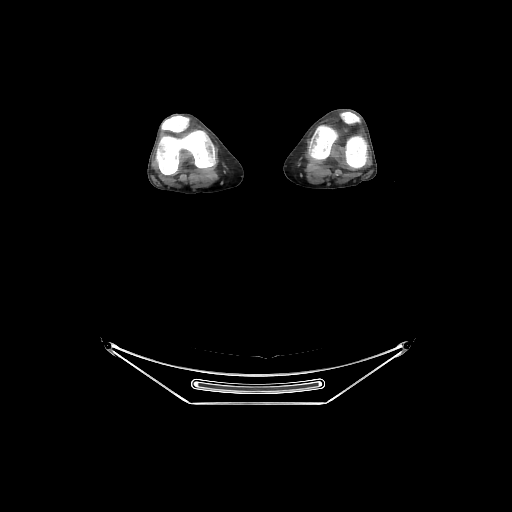 CT slice. 512x512 px. 4 bone regions are bounded by [341,112,359,123], [161,115,188,132], [309,125,367,168], [155,130,215,174].